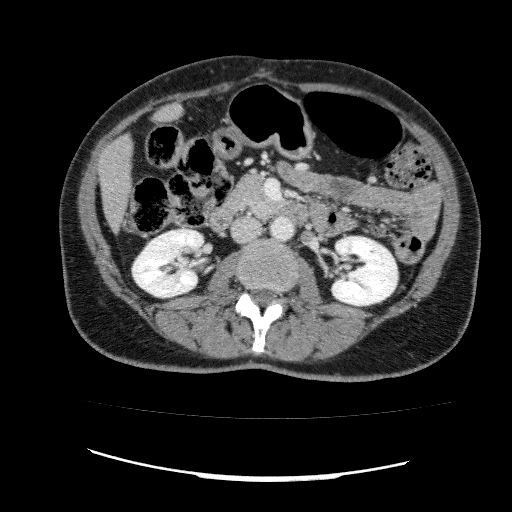
CT slice | 512x512 px

Kidney = (x1=332, y1=237, x2=397, y2=305), (x1=132, y1=229, x2=202, y2=297).
Liver = (x1=99, y1=136, x2=132, y2=232), (x1=154, y1=104, x2=184, y2=122).